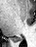
36x47, MR image, Hippocampus
The posterior hippocampus is located at 12, 37, 21, 40.